512x512, Liver, CT image 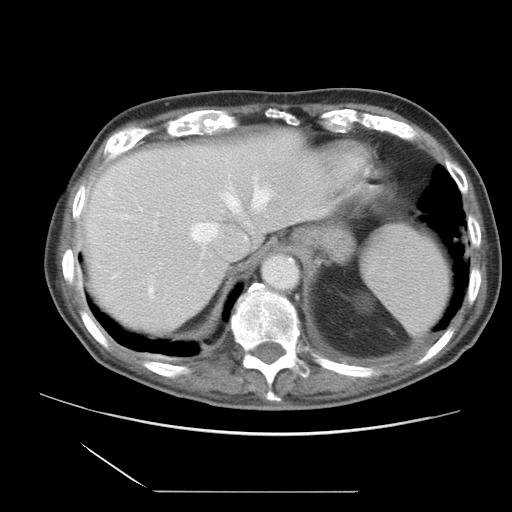

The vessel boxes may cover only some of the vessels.
Hepatic vessel: 189,222,222,251; 147,278,154,299; 114,274,117,276; 159,262,160,263; 211,192,251,227; 250,177,270,213; 128,216,132,219; 154,221,156,223; 239,234,247,242; 156,213,158,216.